Slice index 77; Field of view 240x240 mm; Head
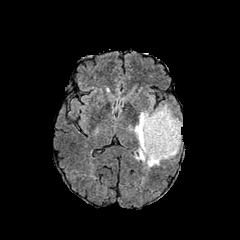
FLAIR MR image.
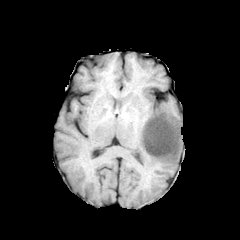
Same slice, T1-weighted MRI.
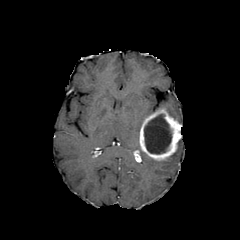
Post-contrast T1-weighted MR.
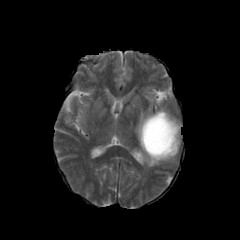
T2-weighted MR of the same slice.
edema:
  - x1=131 y1=109 x2=153 y2=148
  - x1=140 y1=153 x2=162 y2=169
enhancing_tumor:
  - x1=139 y1=106 x2=182 y2=161
non-enhancing_tumor_core:
  - x1=144 y1=115 x2=171 y2=153